Slice index 205, CT, 512x512
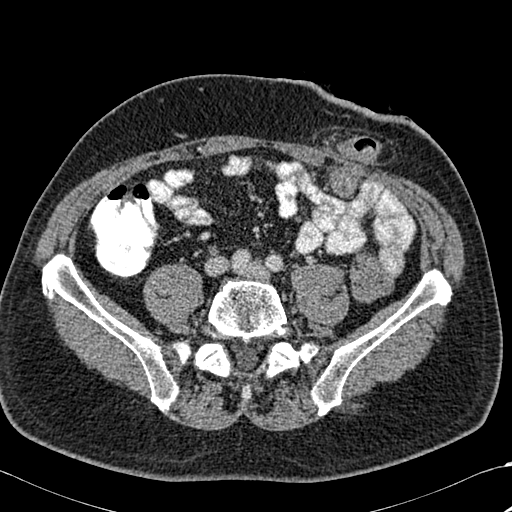

bone: box(205, 280, 288, 341); box(194, 342, 230, 376); box(266, 342, 318, 376); box(310, 269, 451, 415); box(174, 342, 190, 361); box(42, 254, 179, 410)